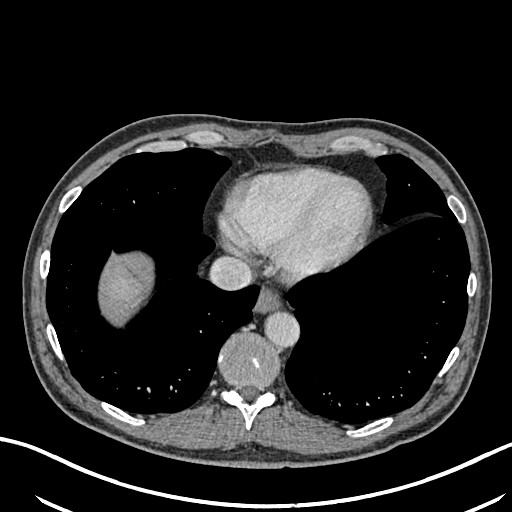 Abdomen, 512x512 px, CT scan slice

Liver — box=[117, 276, 135, 294].